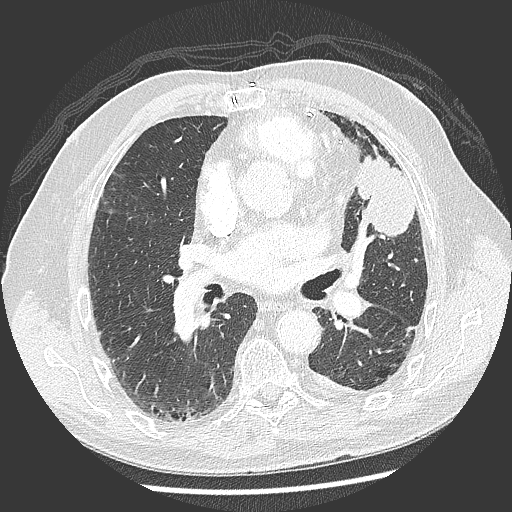 512x512 px, Computed tomography

Lung tumor = 356,154,415,235.